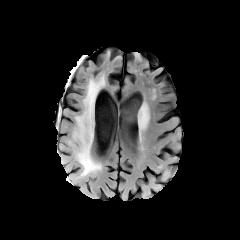
FLAIR MR image.
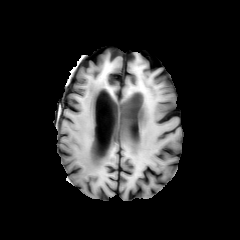
T1-weighted MR.
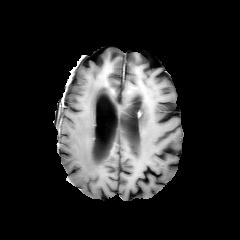
Post-contrast T1-weighted MRI.
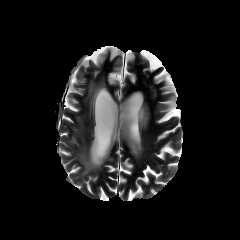
T2-weighted MR.
Brain
2 edema regions are located at 76,117,83,129; 72,79,105,178.